CT image | Field of view 344x344 mm | 512x512
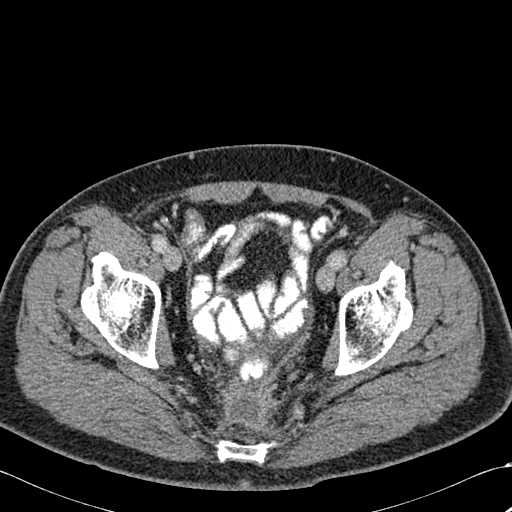 3 bone regions appear at (left=217, top=440, right=270, bottom=462), (left=335, top=261, right=412, bottom=375), (left=81, top=252, right=160, bottom=368).